Brain. Image size 240x240. Slice 100/155.
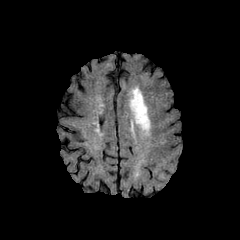
FLAIR MR.
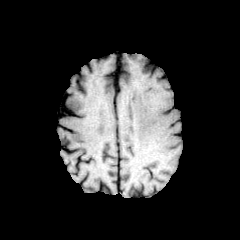
Same slice, T1-weighted MRI.
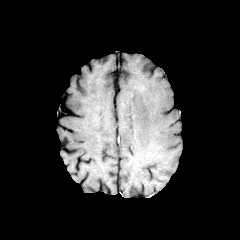
Post-contrast T1-weighted MR.
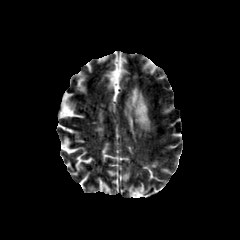
T2-weighted MR image of the same slice.
The edema is at 129, 87, 150, 133.